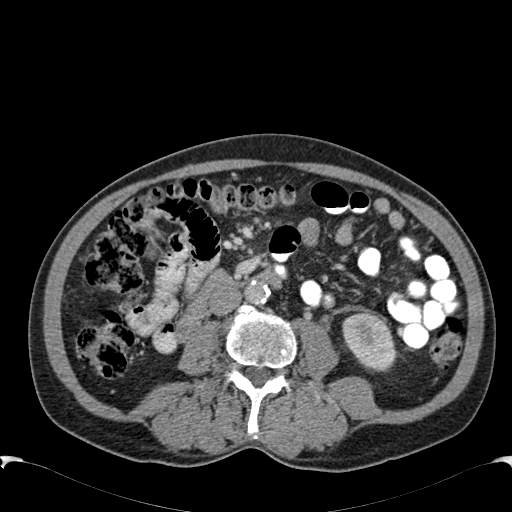

CT image; Abdomen
Segmented structures:
• kidney: 346, 316, 395, 370